T2-weighted MR.
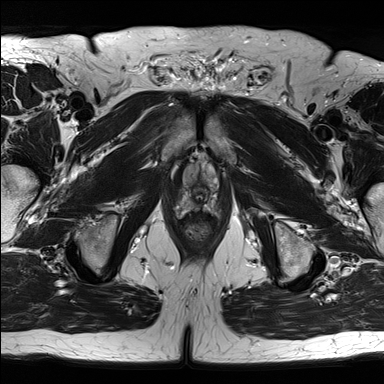
ADC magnetic resonance.
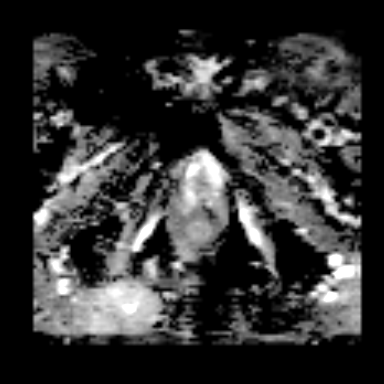
Pelvis
• prostate transition zone: [181,153,218,201]
• prostate peripheral zone: [175,179,222,215]